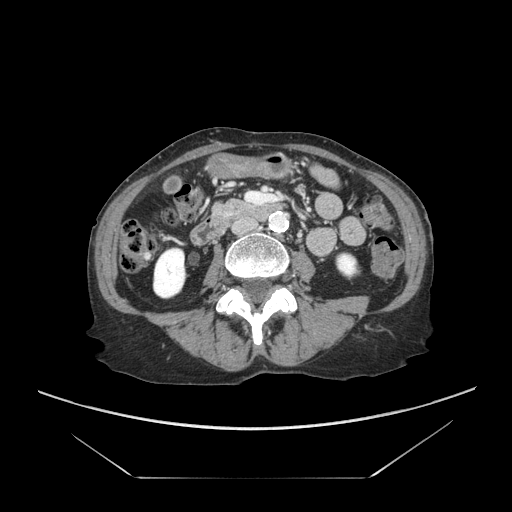 Abdomen; 512x512; CT slice

pancreas:
  - 209,197,258,227